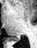 Hippocampus, Image size 37x48, MR image

The posterior hippocampus is at box=[12, 37, 21, 41].